MRI; Image width 40 mm

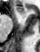
Anterior hippocampus = 16,6,23,13.